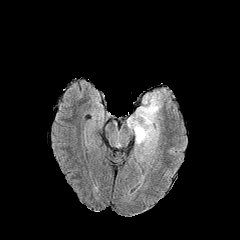
FLAIR MRI.
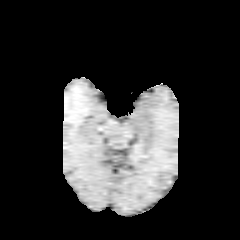
T1-weighted MR.
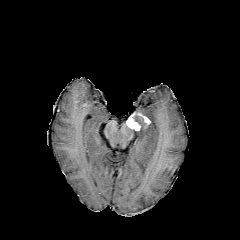
Post-contrast T1-weighted magnetic resonance.
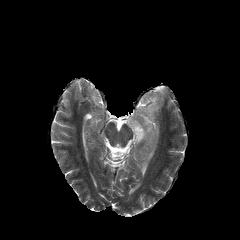
T2-weighted MR.
Image size 240x240
Enhancing tumor at <bbox>126, 110, 151, 131</bbox>.
Edema at <bbox>130, 90, 163, 162</bbox>.